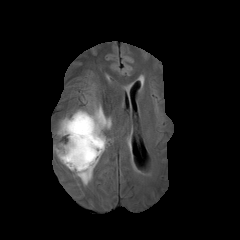
FLAIR MR.
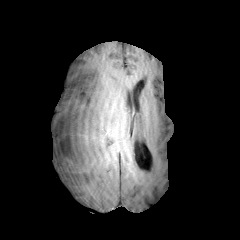
T1-weighted MR of the same slice.
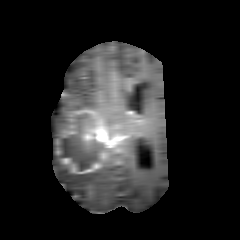
Post-contrast T1-weighted MR.
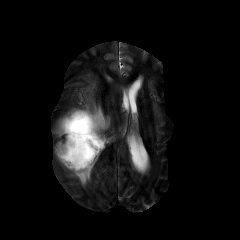
T2-weighted MR.
Brain; Image size 240x240
The non-enhancing tumor core is bounded by bbox=[56, 113, 107, 174]. 2 enhancing tumor regions are located at bbox=[78, 163, 101, 173]; bbox=[73, 110, 112, 160]. 3 edema regions are located at bbox=[54, 97, 92, 136]; bbox=[94, 104, 111, 128]; bbox=[71, 173, 92, 185].